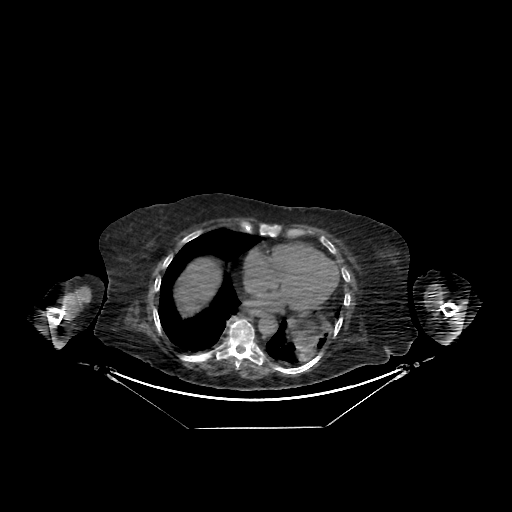
CT slice | 512x512
<segmentation>
  <liver><box>173,257,222,317</box></liver>
</segmentation>